Slice 60 of 101 | CT scan slice 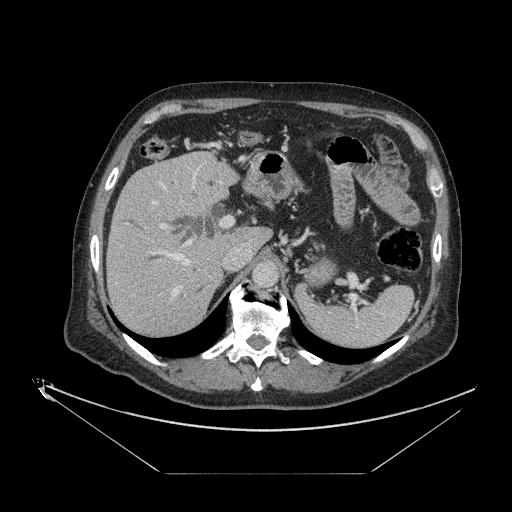 Segmented structures:
- pancreas: [x1=309, y1=238, x2=326, y2=255]